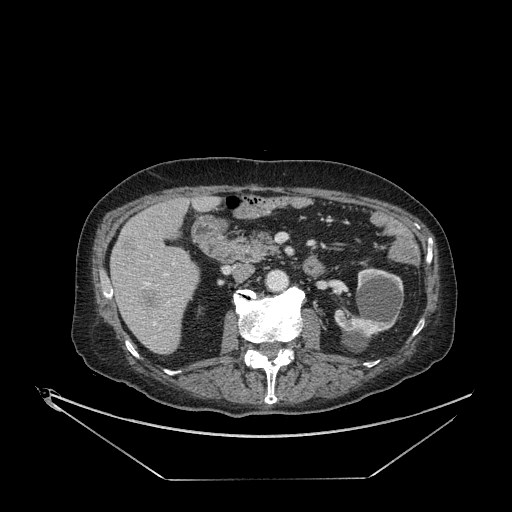 CT slice.
hepatic_lesion:
  - left=139, top=289, right=158, bottom=313
  - left=121, top=237, right=136, bottom=255
kidney:
  - left=358, top=269, right=402, bottom=291
  - left=321, top=280, right=347, bottom=294
  - left=334, top=310, right=394, bottom=336
liver:
  - left=111, top=196, right=219, bottom=354